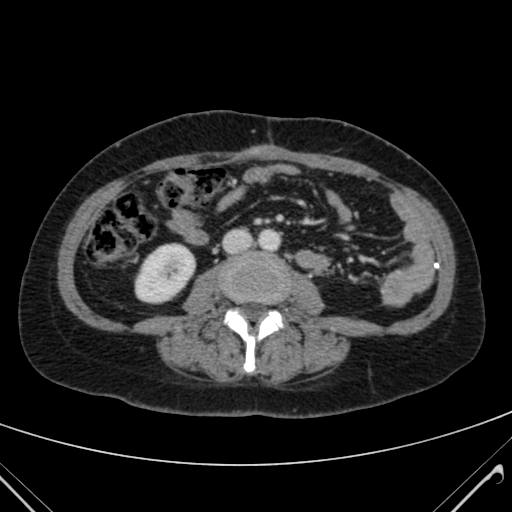
Abdomen; 512x512; CT
The kidney appears at (left=136, top=245, right=194, bottom=301).